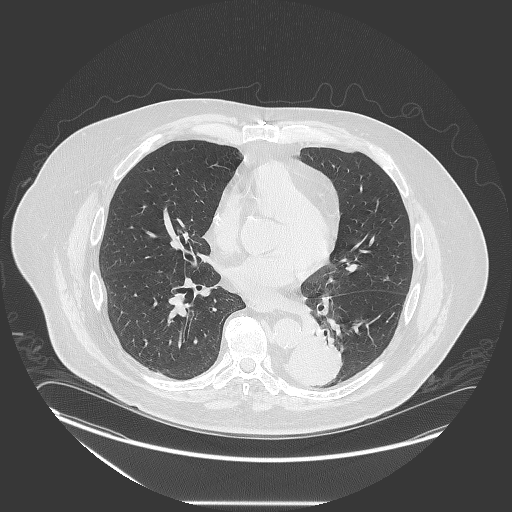 CT image | Image size 512x512

Findings:
- lung tumor: x1=282, y1=309, x2=344, y2=388